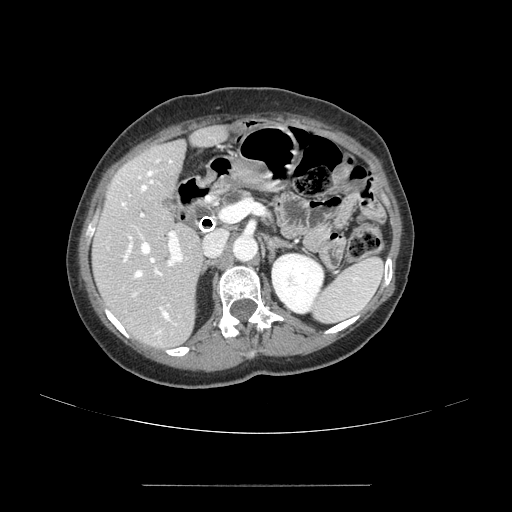 512x512 | CT slice
Segmented structures:
- pancreas: 222 191 249 207